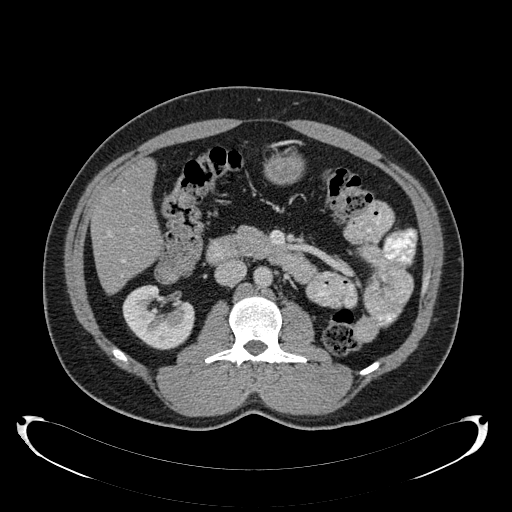 Liver | Image size 512x512 | Computed tomography
<segmentation>
  <liver>[90,159,160,292]</liver>
  <kidney>[123,285,193,348]</kidney>
</segmentation>